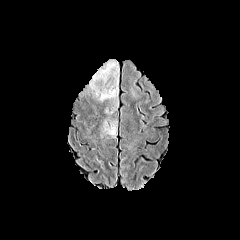
FLAIR MR.
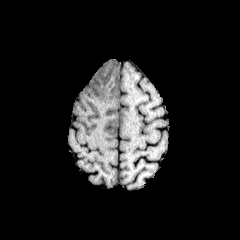
T1-weighted magnetic resonance of the same slice.
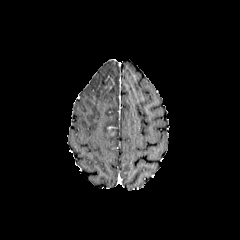
Post-contrast T1-weighted MRI of the same slice.
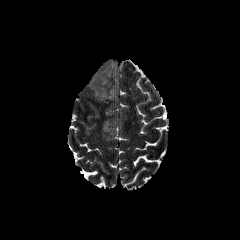
T2-weighted MRI of the same slice.
Head.
Edema = box=[94, 61, 119, 99].